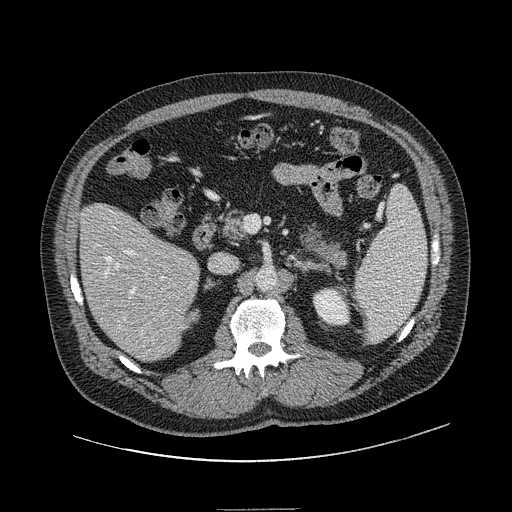
CT slice
2 pancreas regions appear at x1=302 y1=227 x2=347 y2=268, x1=222 y1=211 x2=246 y2=239. The pancreatic tumor is located at x1=318 y1=246 x2=343 y2=267.